Liver. Slice 453/647. CT.

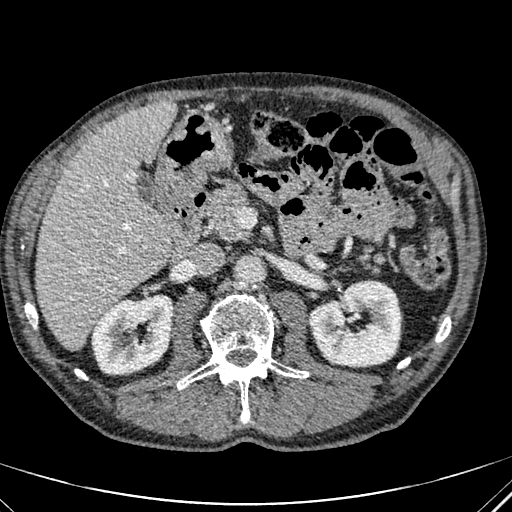 2 kidney regions appear at (x1=92, y1=296, x2=172, y2=373), (x1=310, y1=282, x2=400, y2=365). The liver is located at (x1=35, y1=100, x2=175, y2=350).